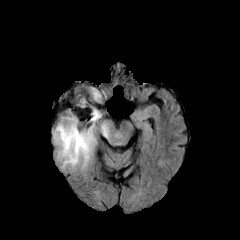
FLAIR MR image.
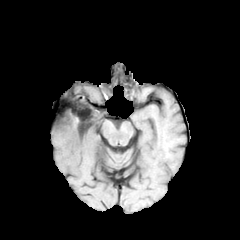
T1-weighted MR image of the same slice.
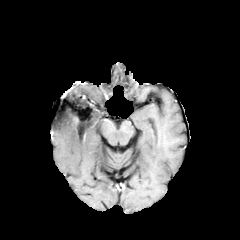
Post-contrast T1-weighted MR of the same slice.
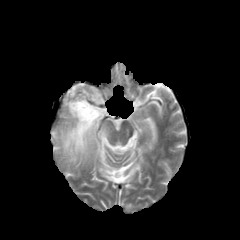
T2-weighted MRI of the same slice.
Brain
Findings:
* non-enhancing tumor core: x1=80, y1=100, x2=89, y2=108
* edema: x1=52, y1=87, x2=109, y2=169